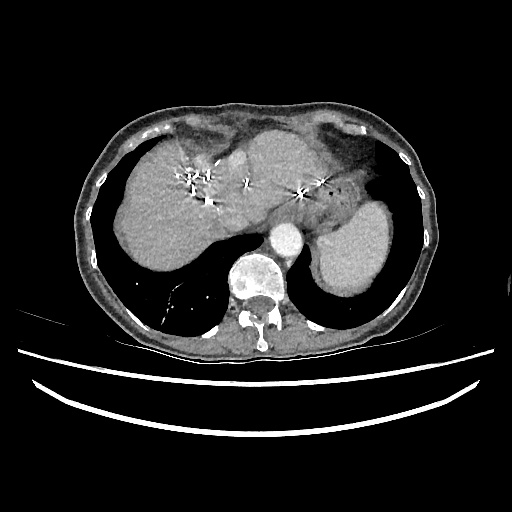 CT slice | Image size 512x512
The liver lies within (121,132,322,268).